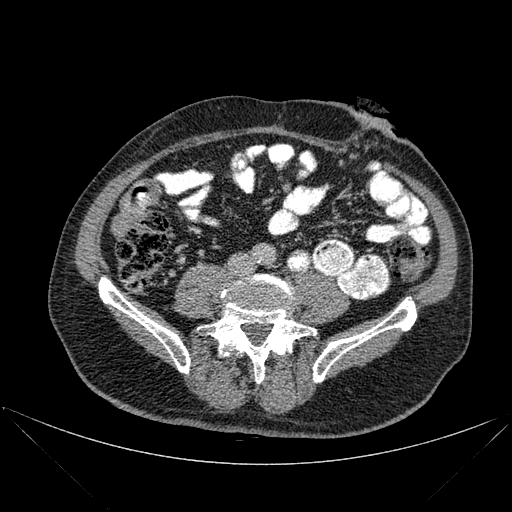 CT.
bone:
  - [99, 277, 190, 373]
  - [313, 297, 416, 382]
  - [197, 274, 316, 383]